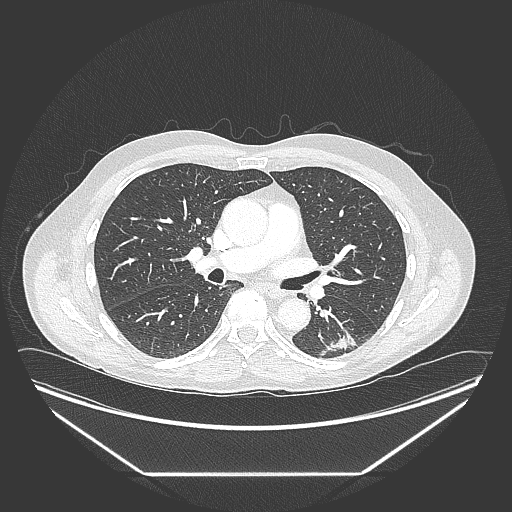 CT; Lung
lung tumor: (318, 328, 359, 358)